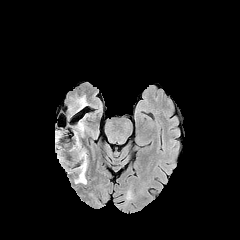
FLAIR MR.
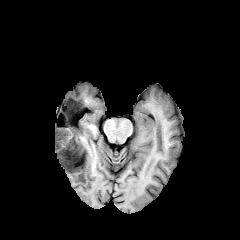
T1-weighted MR image of the same slice.
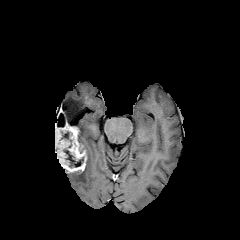
Post-contrast T1-weighted MR image.
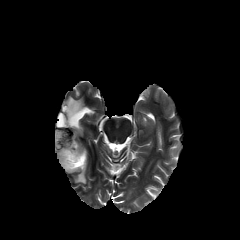
Same slice, T2-weighted MR image.
Brain
enhancing_tumor:
  - region(55, 123, 86, 172)
edema:
  - region(76, 119, 84, 141)
  - region(74, 163, 88, 184)
  - region(70, 96, 86, 109)
  - region(67, 102, 77, 119)
non-enhancing_tumor_core:
  - region(60, 128, 73, 142)
  - region(64, 150, 83, 167)